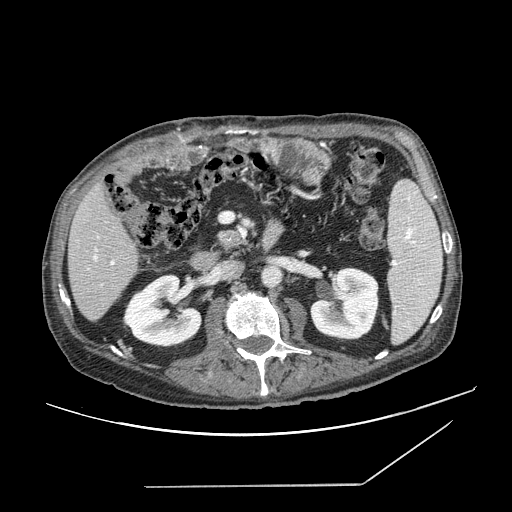
CT scan slice
The pancreas is located at region(217, 231, 239, 248).